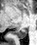

MRI; Medial temporal lobe
The posterior hippocampus is bounded by (left=13, top=29, right=26, bottom=38).